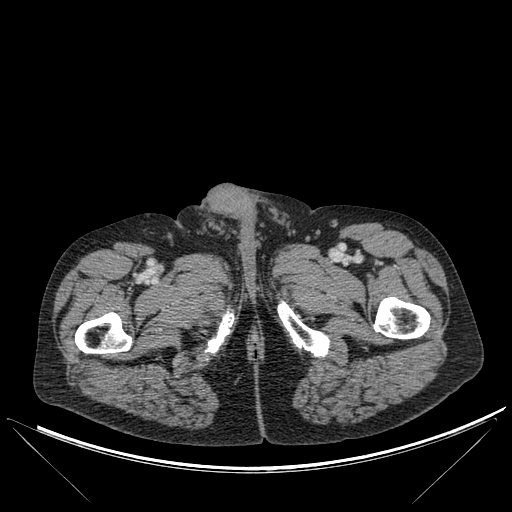
CT scan slice. 4 bone regions are bounded by bbox=[75, 312, 131, 353]; bbox=[374, 297, 430, 338]; bbox=[278, 301, 329, 356]; bbox=[205, 311, 233, 353].